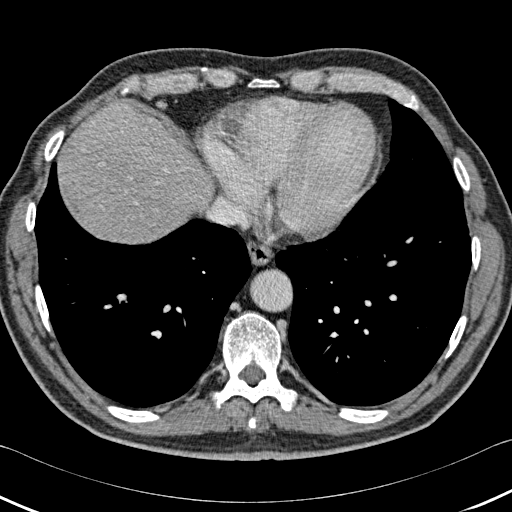

CT slice
lung:
  - box(274, 97, 471, 405)
  - box(34, 162, 252, 408)
bone:
  - box(213, 313, 296, 410)
  - box(44, 131, 63, 160)
  - box(107, 406, 158, 422)
  - box(248, 79, 279, 86)
  - box(445, 316, 466, 358)
  - box(249, 418, 255, 427)
  - box(472, 236, 480, 269)
  - box(339, 408, 387, 423)
  - box(402, 93, 418, 109)
  - box(25, 202, 35, 231)
  - box(35, 285, 50, 331)
  - box(454, 157, 469, 190)
liver:
  - box(67, 108, 208, 243)